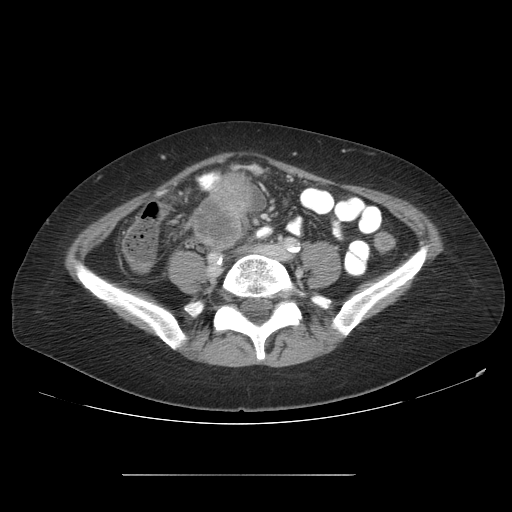 Computed tomography
colon_tumor:
  - (194, 174, 252, 249)